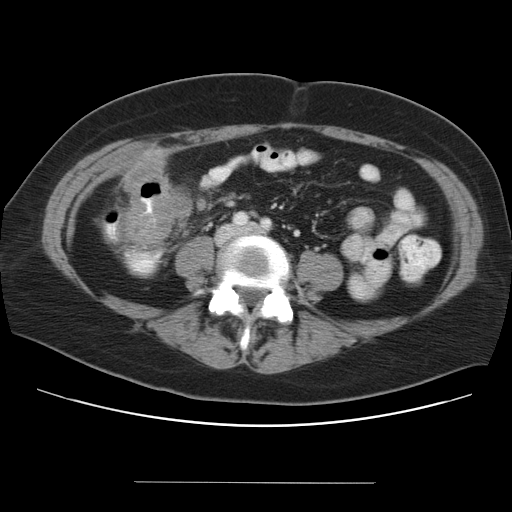
CT scan slice. 512x512. The colon tumor is at 122, 158, 189, 243.